Abdomen. 512x512 px. Slice index 506. CT slice.

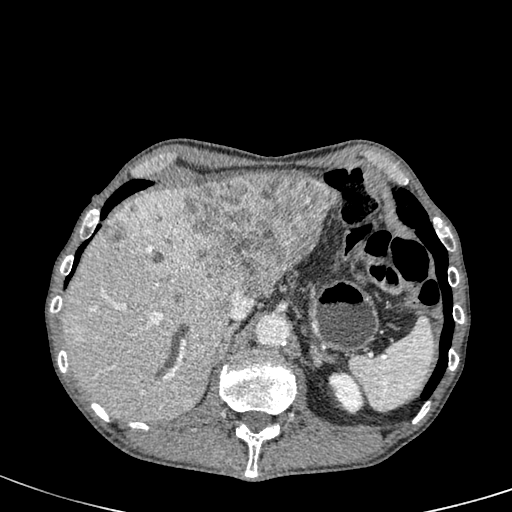

Liver — box(63, 187, 242, 421); box(256, 279, 278, 297).
Kidney — box(329, 373, 362, 411).
Hepatic lesion — box(184, 175, 337, 296); box(102, 223, 126, 242); box(173, 293, 183, 302).